CT image. Field of view 386 mm wide, 2.00 mm slice spacing. Slice index 141.
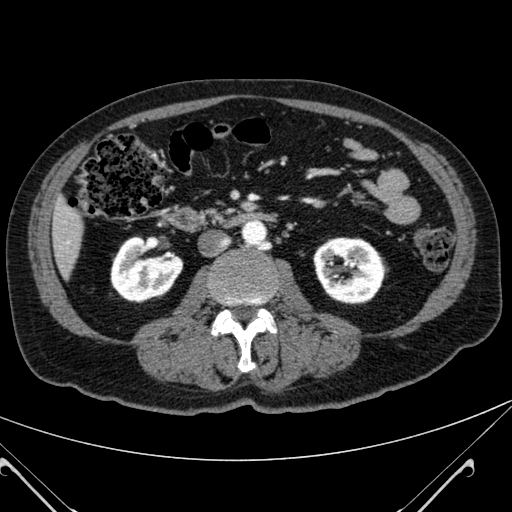
The liver is located at bbox=[52, 202, 82, 274]. 2 kidney regions are bounded by bbox=[315, 238, 383, 302]; bbox=[112, 238, 181, 301].